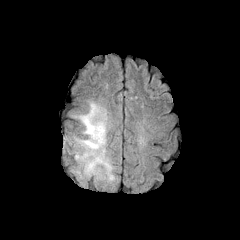
FLAIR MR image.
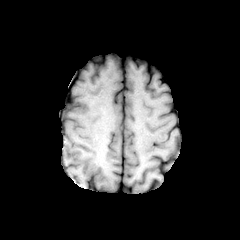
Same slice, T1-weighted MR.
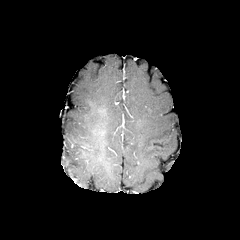
Same slice, post-contrast T1-weighted MR.
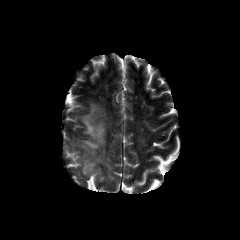
T2-weighted magnetic resonance.
240x240 px; Brain
Edema — rect(72, 101, 114, 180).